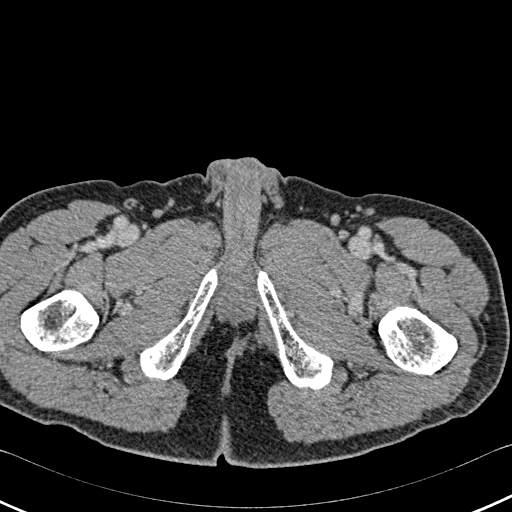 CT
4 bone regions appear at <box>141,269,217,379</box>, <box>21,290,98,350</box>, <box>257,271,332,389</box>, <box>379,307,457,375</box>.